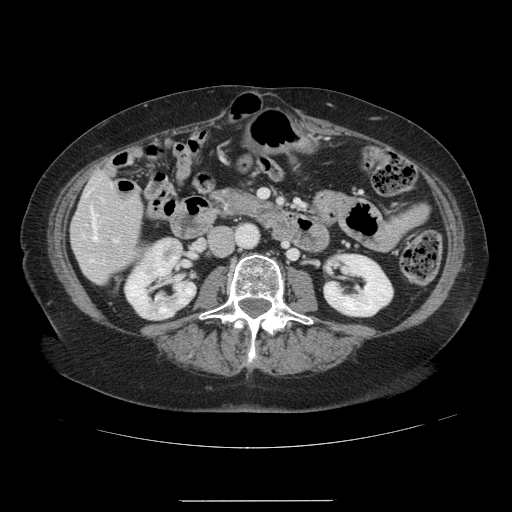 512x512 px. CT image.
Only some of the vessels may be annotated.
Hepatic vessel: bbox(90, 207, 96, 239); bbox(87, 190, 89, 193); bbox(110, 182, 112, 185); bbox(100, 197, 101, 199); bbox(113, 239, 116, 241).